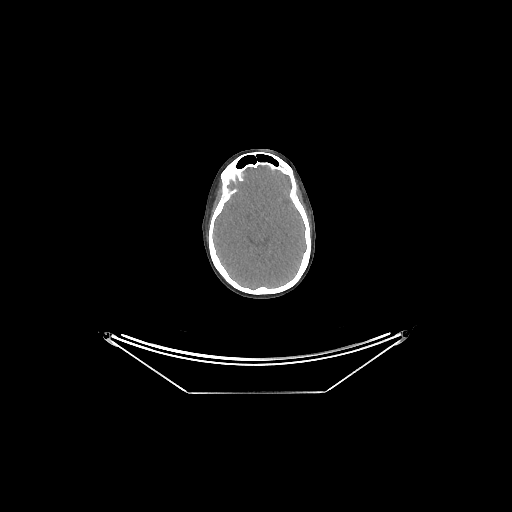 CT slice | 512x512 px
Brain: bbox(212, 166, 306, 288).